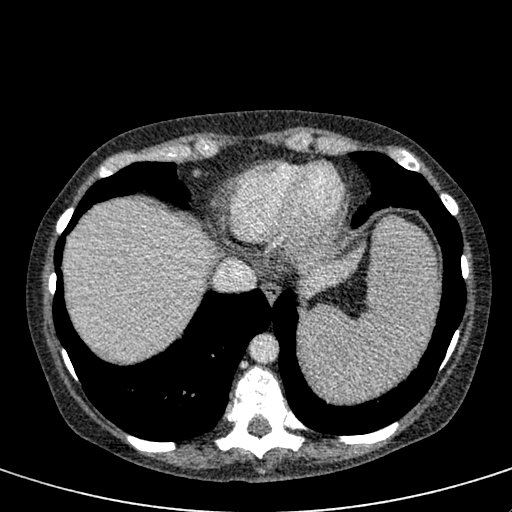
CT image, Liver

<segmentation>
  <liver>304,242,365,296; 63,201,215,361</liver>
</segmentation>